CT

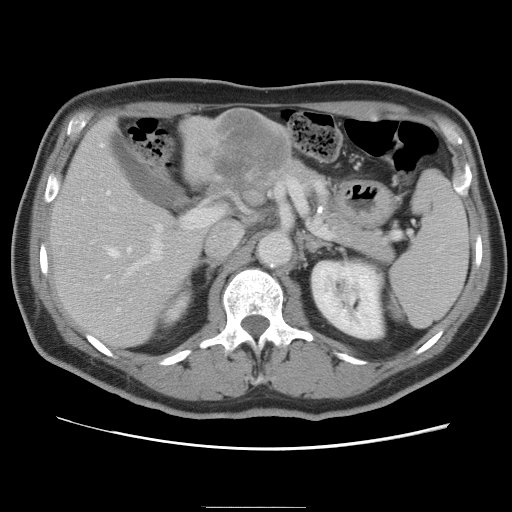

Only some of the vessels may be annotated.
The liver tumor is at bbox=[214, 114, 282, 188]. 11 hepatic vessel regions are located at bbox=[127, 247, 130, 251]; bbox=[106, 274, 108, 277]; bbox=[106, 247, 118, 256]; bbox=[82, 198, 84, 200]; bbox=[182, 208, 221, 227]; bbox=[116, 307, 119, 311]; bbox=[106, 191, 109, 193]; bbox=[109, 206, 114, 209]; bbox=[155, 223, 162, 230]; bbox=[100, 144, 102, 145]; bbox=[126, 238, 162, 274].